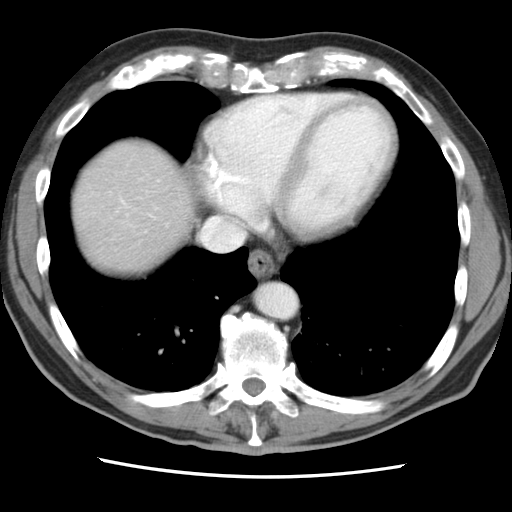
Abdomen | CT image | 512x512 px
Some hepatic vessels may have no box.
Hepatic vessel — rect(122, 200, 124, 204).